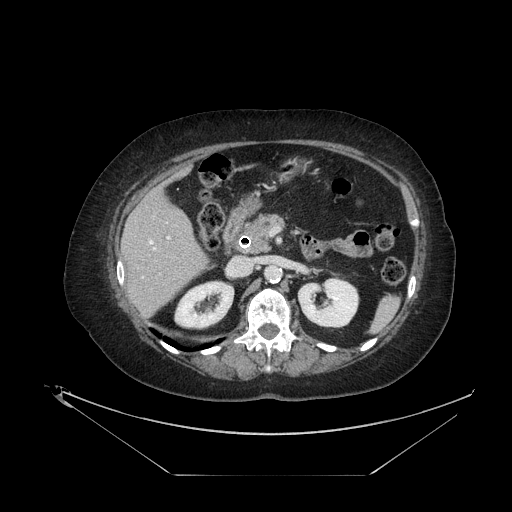
CT image

Pancreatic tumor = <box>247,225,263,238</box>.
Pancreas = <box>235,214,284,255</box>.